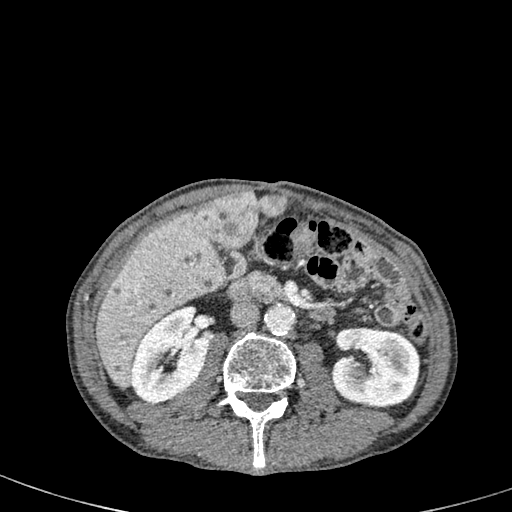
CT image. Liver. 512x512 px.
Focal liver lesion: bounding box region(195, 191, 285, 246); region(113, 287, 120, 295).
Liver: bounding box region(96, 200, 225, 387).
Kidney: bounding box region(130, 307, 211, 402); region(333, 328, 418, 406).